Abdomen, Computed tomography

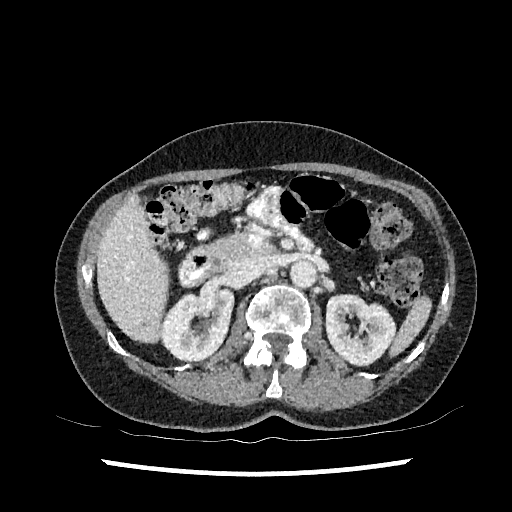

The liver is at [98,196,168,341]. 2 kidney regions are located at [326,295,395,364], [162,281,233,360].